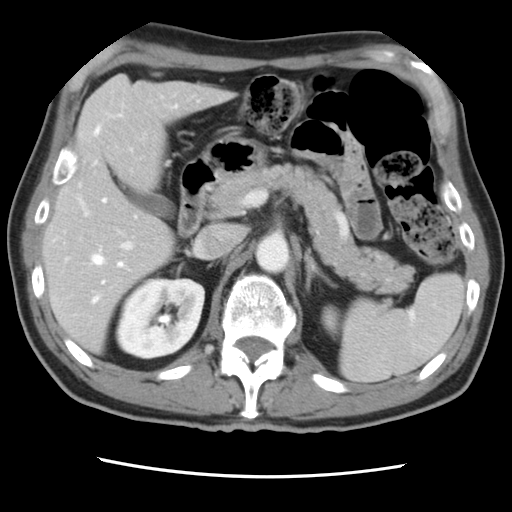 CT slice. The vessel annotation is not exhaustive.
hepatic_vessel:
  - x1=109, y1=114, x2=113, y2=116
  - x1=123, y1=242, x2=131, y2=248
  - x1=79, y1=198, x2=88, y2=215
  - x1=172, y1=104, x2=177, y2=107
  - x1=102, y1=281, x2=104, y2=283
  - x1=95, y1=161, x2=96, y2=163
  - x1=104, y1=199, x2=105, y2=201
  - x1=93, y1=296, x2=98, y2=301
  - x1=135, y1=216, x2=136, y2=217
  - x1=95, y1=127, x2=99, y2=134
  - x1=92, y1=254, x2=103, y2=264
  - x1=119, y1=262, x2=123, y2=266